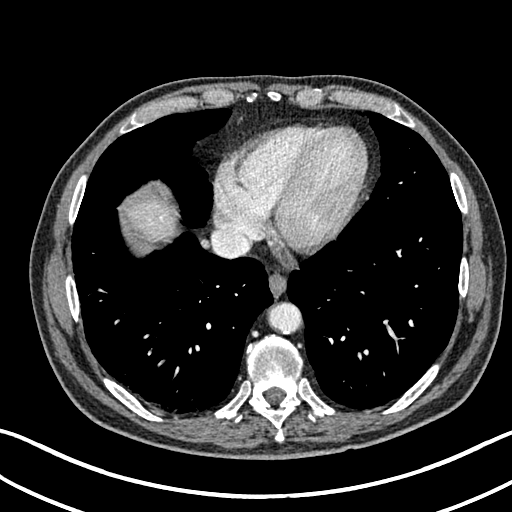

CT
The liver is bounded by [126, 199, 173, 240].